CT scan slice
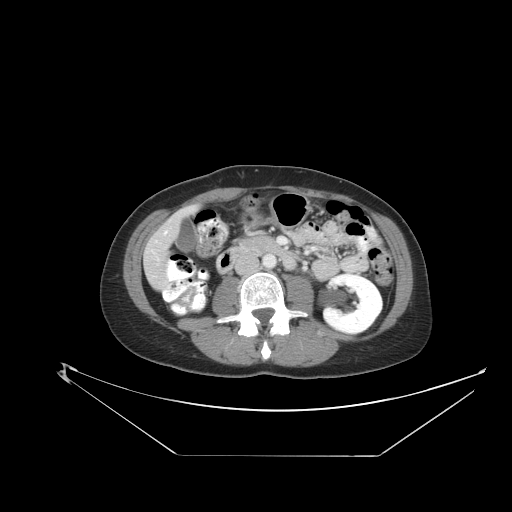 Pancreas: box(240, 236, 279, 255).